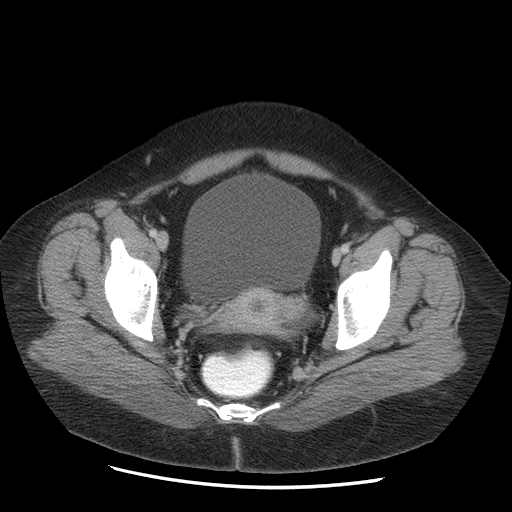

CT slice.

Urinary bladder: x1=186 y1=182 x2=317 y2=296.